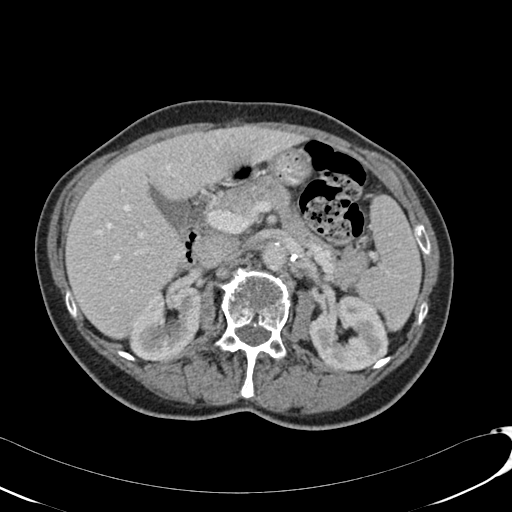
Computed tomography.
Findings:
- liver: bbox(67, 127, 304, 336)
- kidney: bbox(127, 284, 200, 360); bbox(309, 297, 387, 370)
- liver lesion: bbox(96, 302, 110, 315); bbox(218, 146, 252, 172)